Liver; CT slice; 512x512 px
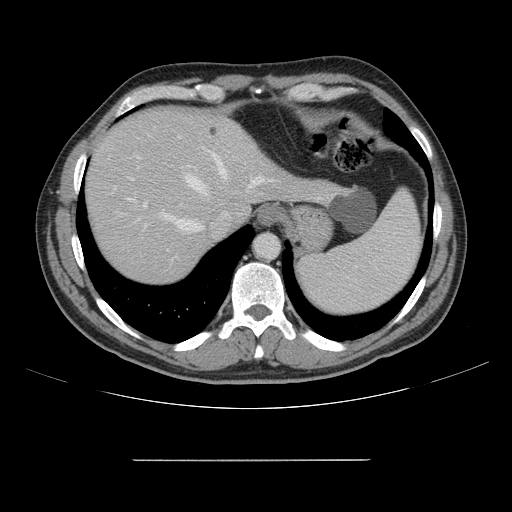 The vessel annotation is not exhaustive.
<segmentation>
  <hepatic_vessel>(x1=144, y1=224, x2=147, y2=227), (x1=317, y1=197, x2=321, y2=199), (x1=137, y1=156, x2=139, y2=158), (x1=247, y1=177, x2=272, y2=191), (x1=128, y1=177, x2=133, y2=179), (x1=137, y1=218, x2=139, y2=220), (x1=186, y1=175, x2=207, y2=194), (x1=207, y1=151, x2=225, y2=177), (x1=162, y1=212, x2=173, y2=219), (x1=127, y1=198, x2=131, y2=199), (x1=143, y1=203, x2=146, y2=206), (x1=176, y1=220, x2=202, y2=231)</hepatic_vessel>
</segmentation>